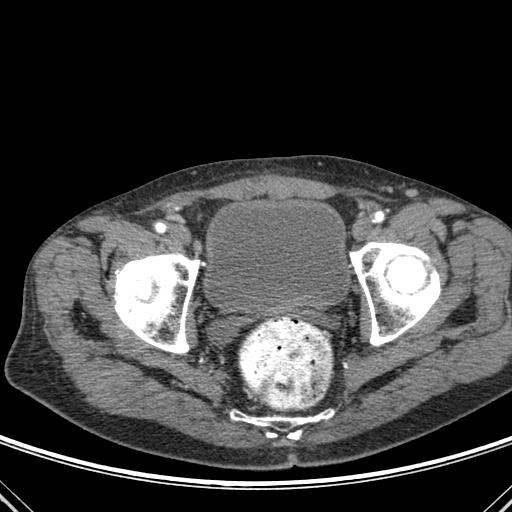
512x512; Computed tomography
* urinary bladder: <bbox>205, 200, 349, 313</bbox>
* bone: <bbox>349, 241, 440, 345</bbox>, <bbox>114, 253, 200, 353</bbox>, <bbox>230, 410, 333, 430</bbox>, <bbox>266, 432, 276, 437</bbox>, <bbox>287, 430, 301, 439</bbox>